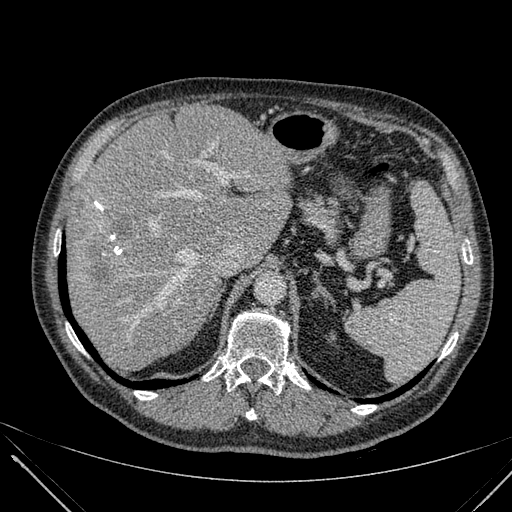 CT
Findings:
* hepatic lesion: (left=77, top=202, right=84, bottom=216), (left=89, top=243, right=104, bottom=256), (left=93, top=259, right=111, bottom=281), (left=114, top=218, right=130, bottom=237)
* liver: (left=67, top=106, right=291, bottom=370)